Image width 36 mm | Medial temporal lobe | Slice 21/41 | MRI slice

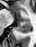
Segmented structures:
• posterior hippocampus: 17:20:30:32